240x240. Slice 115 of 155.
FLAIR MRI.
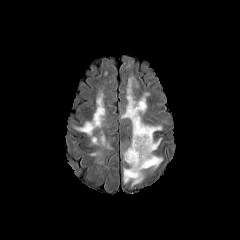
T1-weighted MRI.
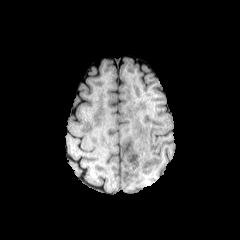
Post-contrast T1-weighted magnetic resonance.
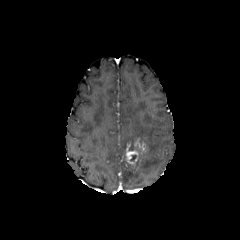
T2-weighted MRI.
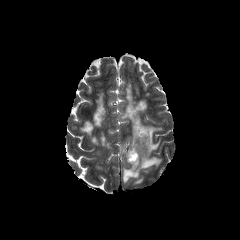
Segmented structures:
• edema: 74:95:104:135, 121:78:162:185
• enhancing tumor: 125:137:148:166